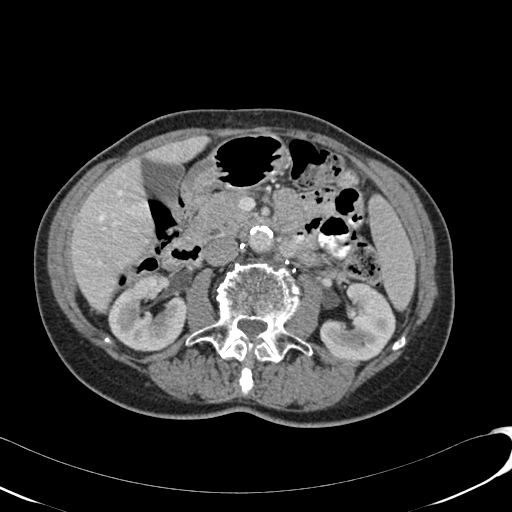 Image size 512x512, CT
Liver — <bbox>219, 130, 243, 134</bbox>, <bbox>72, 157, 152, 309</bbox>, <bbox>146, 136, 208, 164</bbox>.
Kidney — <bbox>109, 275, 186, 350</bbox>, <bbox>321, 284, 394, 361</bbox>.